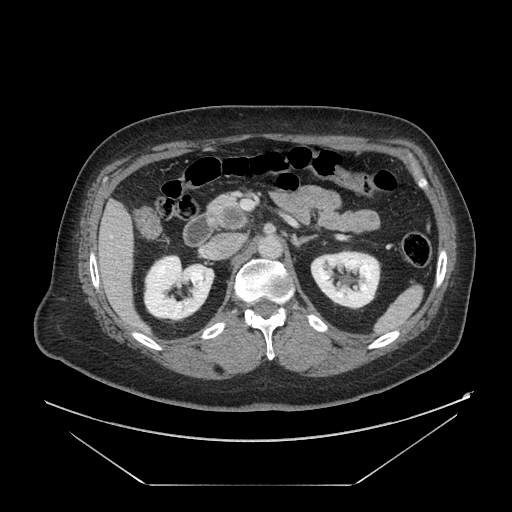 CT scan slice
The pancreas appears at [208,195,246,229]. The pancreatic tumor is bounded by [222,207,244,227].